Computed tomography | 512x512 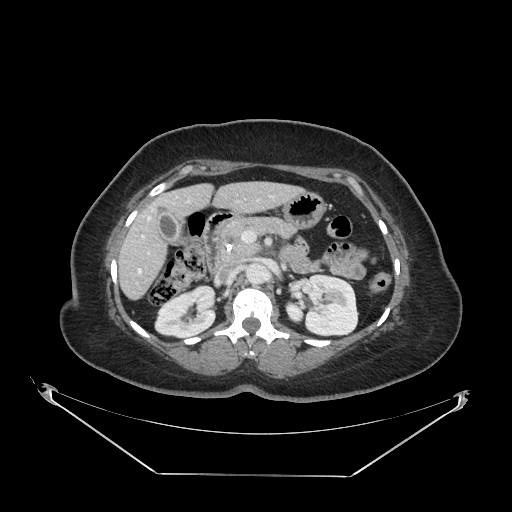

pancreas: x1=217, y1=217, x2=295, y2=266 | pancreatic tumor: x1=225, y1=234, x2=240, y2=244